CT slice.
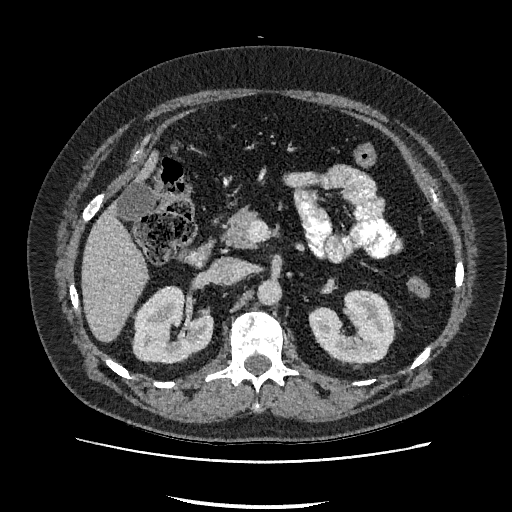

<segmentation>
  <kidney>box(309, 291, 393, 362); box(134, 287, 212, 362)</kidney>
  <liver>box(82, 204, 147, 340); box(137, 154, 157, 180)</liver>
</segmentation>